Slice 55 of 588. Computed tomography.

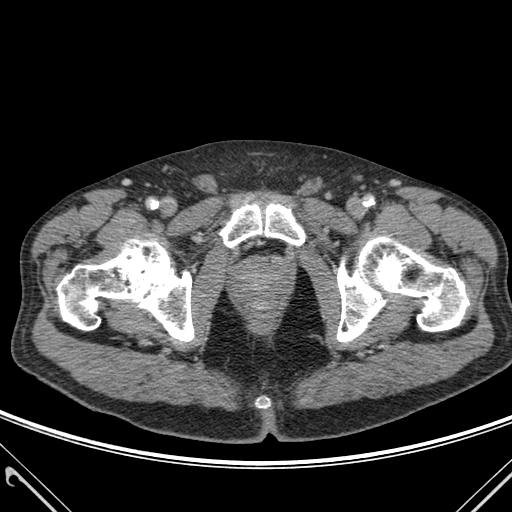

bone: 220 204 304 247, 57 239 193 341, 257 398 269 407, 337 237 469 341